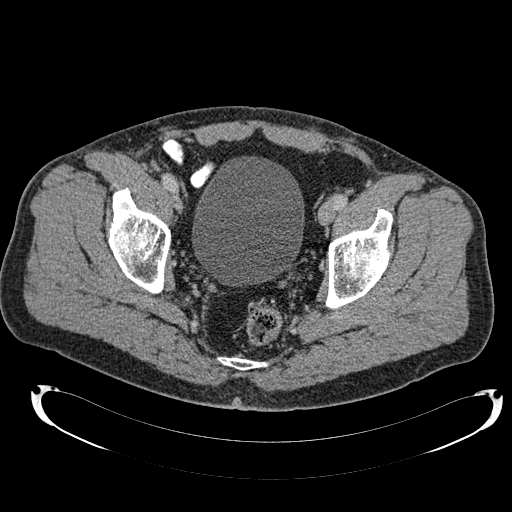
Lower abdomen | CT slice
urinary_bladder:
  - l=192, t=156, r=304, b=285